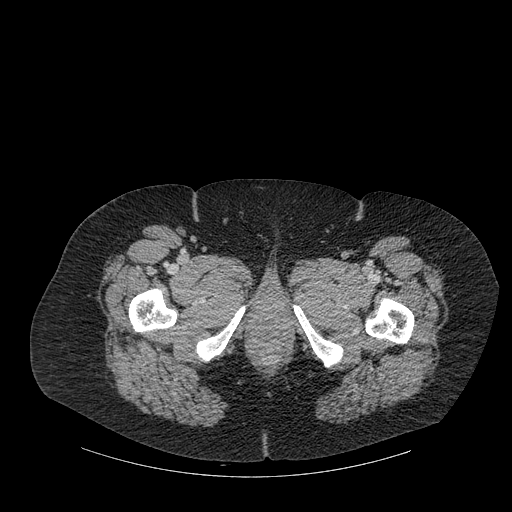

CT image; 512x512 px

bone:
  - 129:289:176:332
  - 366:298:413:343
  - 293:305:342:366
  - 196:306:244:360